CT

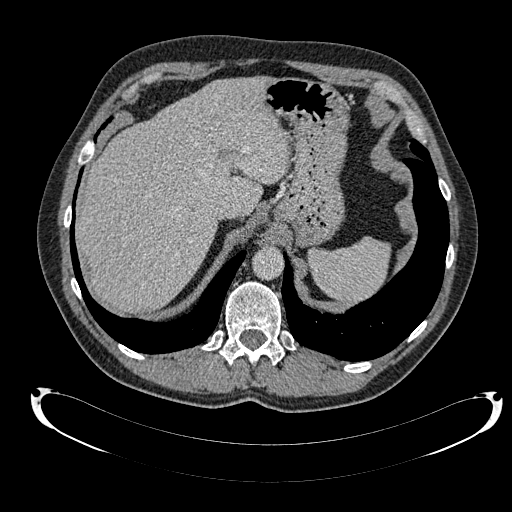
The liver is at x1=79 y1=77 x2=290 y2=311.